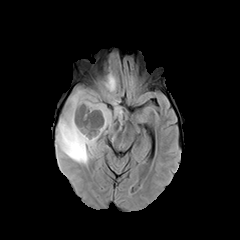
FLAIR MR.
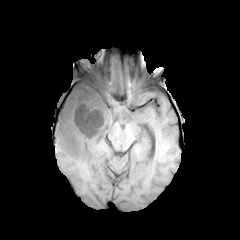
Same slice, T1-weighted magnetic resonance.
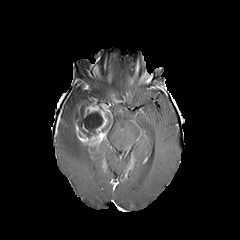
Same slice, post-contrast T1-weighted MR.
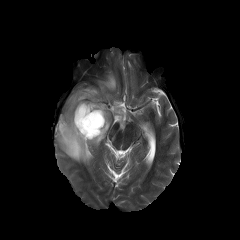
T2-weighted MR image.
Head.
Edema: bounding box (56, 88, 103, 164), (100, 75, 125, 131).
Enhancing tumor: bounding box (75, 98, 109, 145).
Non-enhancing tumor core: bounding box (74, 106, 103, 137), (83, 94, 94, 105).